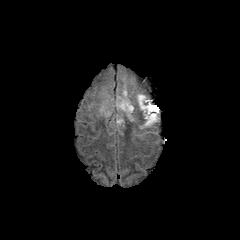
FLAIR MRI.
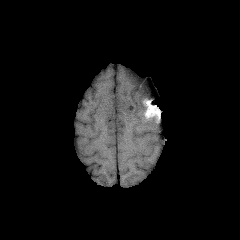
T1-weighted magnetic resonance of the same slice.
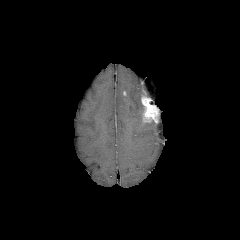
Post-contrast T1-weighted MR.
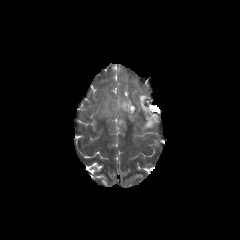
Same slice, T2-weighted MR image.
Head; Image size 240x240
{
  "enhancing_tumor": [
    "box=[140, 95, 158, 123]"
  ],
  "edema": [
    "box=[140, 115, 159, 131]",
    "box=[98, 86, 147, 126]"
  ]
}